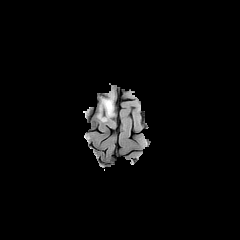
FLAIR magnetic resonance.
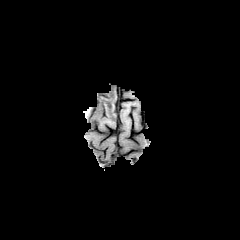
T1-weighted MR image.
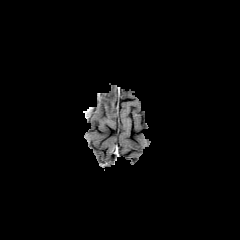
Post-contrast T1-weighted MR image.
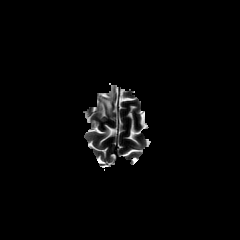
T2-weighted MR image.
Head
The edema is bounded by rect(95, 90, 115, 123). The non-enhancing tumor core is at rect(99, 96, 113, 115).